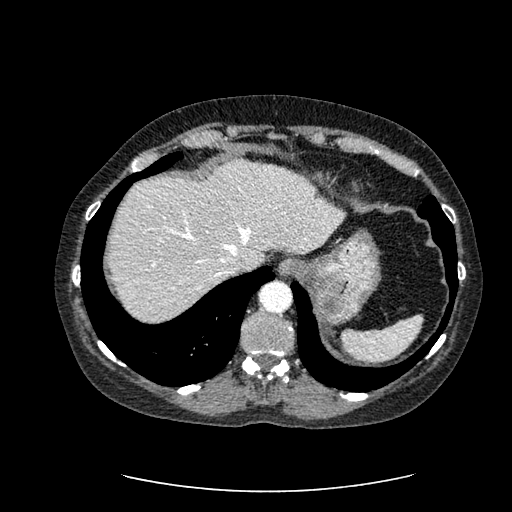 Computed tomography

Annotated regions:
* liver lesion: l=314, t=191, r=322, b=199
* liver: l=110, t=161, r=343, b=321